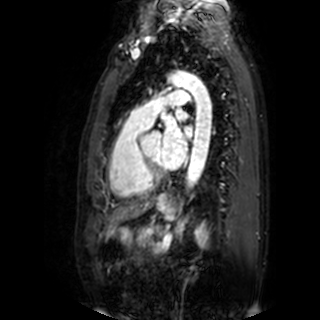

Heart, Magnetic resonance
* left atrium: [160,121,192,168], [176,110,188,120]